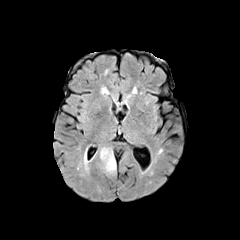
FLAIR magnetic resonance.
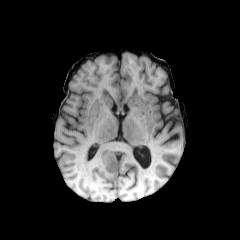
T1-weighted MR.
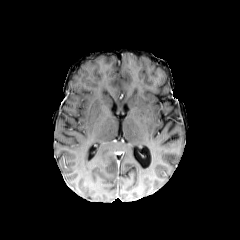
Post-contrast T1-weighted MRI.
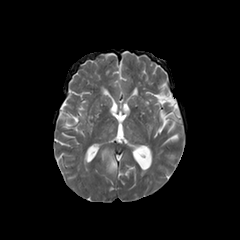
T2-weighted magnetic resonance.
240x240. Head.
Edema = left=83, top=148, right=89, bottom=170; left=100, top=146, right=116, bottom=173.